Slice 30 of 95, Field of view 399 mm wide, 2.50 mm slice spacing, CT image
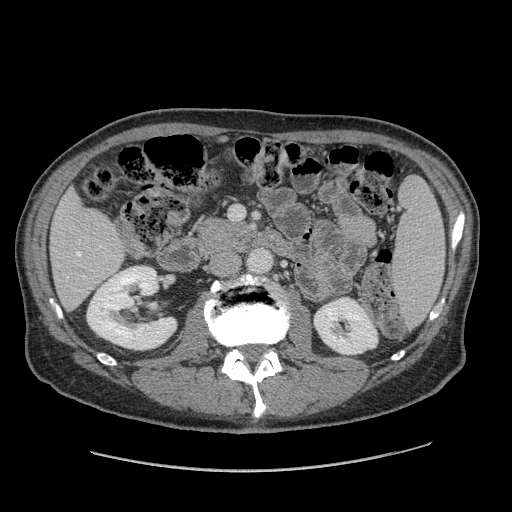
pancreas:
  - {"x1": 204, "y1": 219, "x2": 248, "y2": 243}